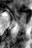
Medial temporal lobe | 32x48 | MRI
Posterior hippocampus — [16, 22, 25, 26].
Anterior hippocampus — [12, 7, 25, 21].